FLAIR MRI.
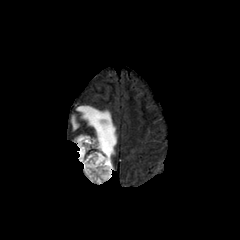
T1-weighted MR image.
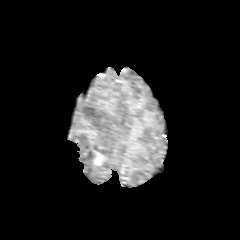
Post-contrast T1-weighted magnetic resonance.
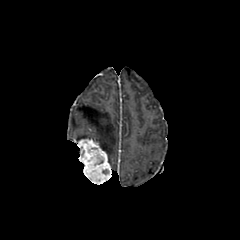
T2-weighted magnetic resonance.
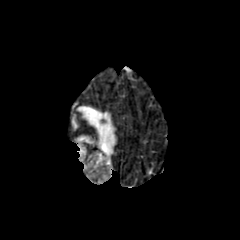
240x240. Head.
edema:
  - bbox=[76, 106, 117, 163]
  - bbox=[72, 116, 78, 129]
enhancing_tumor:
  - bbox=[73, 137, 111, 184]